Liver, Slice index 37, CT image
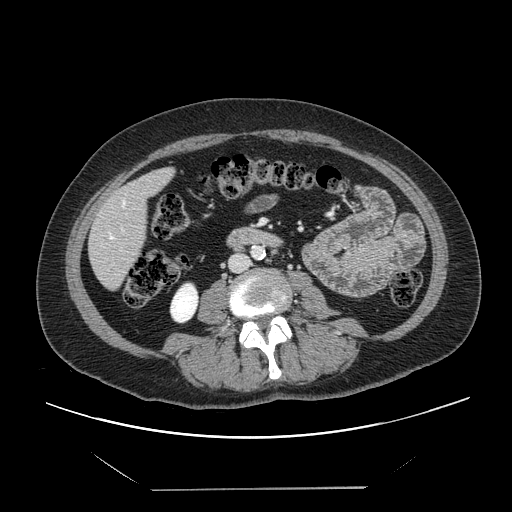

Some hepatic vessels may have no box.
Findings:
* hepatic vessel: bbox=[121, 228, 123, 231]; bbox=[108, 231, 114, 240]; bbox=[121, 198, 125, 208]